Field of view 34x49 mm | Slice index 21 | MRI

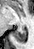
{"posterior_hippocampus": ["14, 29, 25, 41"]}